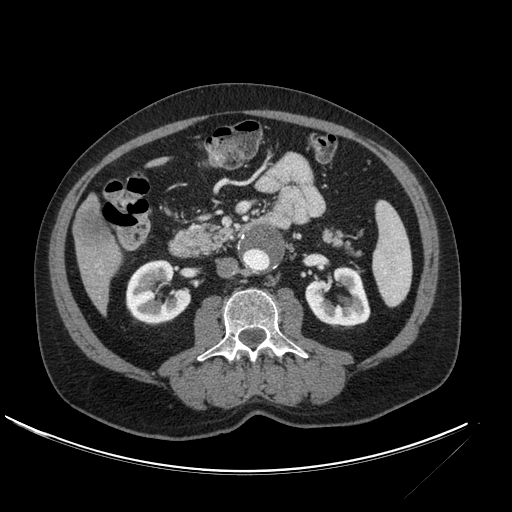 Liver. CT image. 512x512 px.

kidney: (306, 268, 369, 324), (127, 261, 189, 322) | liver lesion: (73, 196, 115, 254) | liver: (76, 241, 122, 315), (146, 156, 169, 167)